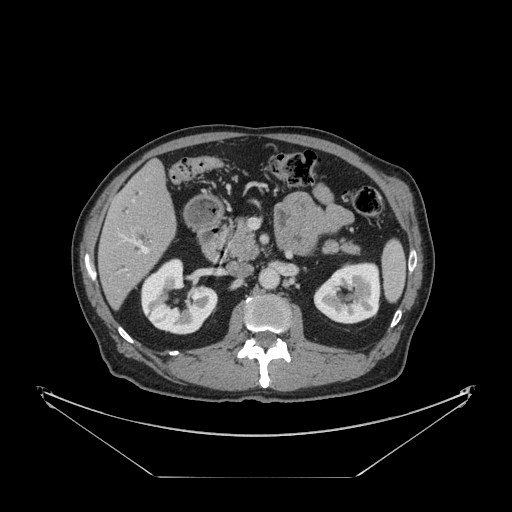
CT slice
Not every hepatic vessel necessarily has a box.
Hepatic vessel = (left=118, top=232, right=147, bottom=253).